Image size 512x512. CT scan slice. 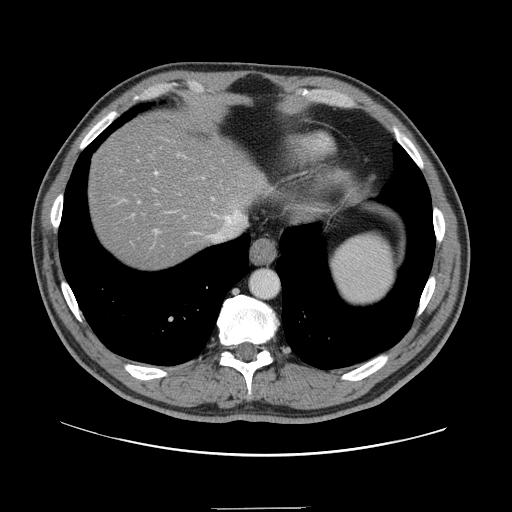
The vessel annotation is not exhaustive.
hepatic_vessel:
  - left=225, top=210, right=240, bottom=223
  - left=155, top=172, right=157, bottom=174
  - left=211, top=236, right=213, bottom=238
  - left=212, top=214, right=215, bottom=216
  - left=154, top=229, right=159, bottom=234
  - left=178, top=154, right=182, bottom=155
  - left=212, top=198, right=214, bottom=199